Image size 512x512; CT slice
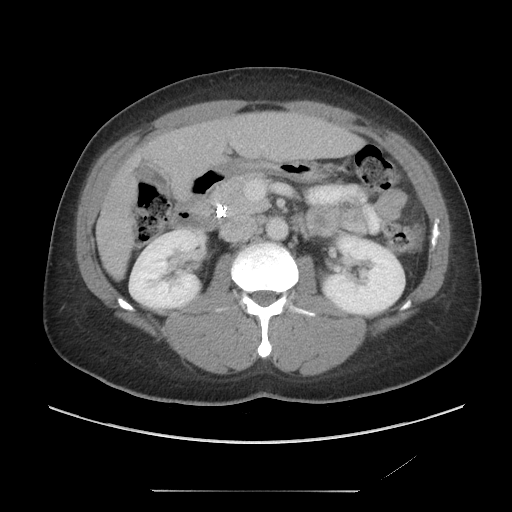 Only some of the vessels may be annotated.
<segmentation>
  <hepatic_vessel>bbox=[178, 144, 183, 149]; bbox=[260, 146, 263, 147]</hepatic_vessel>
</segmentation>